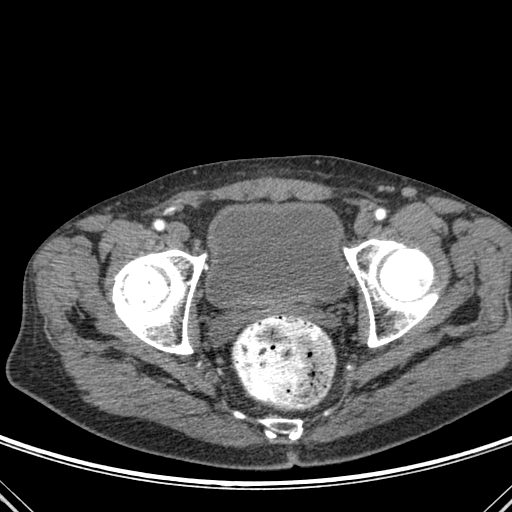

CT image; Pelvis
- urinary bladder: x1=207 y1=200 x2=348 y2=303, x1=247 y1=304 x2=258 y2=312
- bone: x1=343 y1=238 x2=439 y2=347, x1=259 y1=418 x2=302 y2=440, x1=234 y1=412 x2=244 y2=418, x1=112 y1=249 x2=206 y2=354